CT slice. Field of view 400x400 mm.
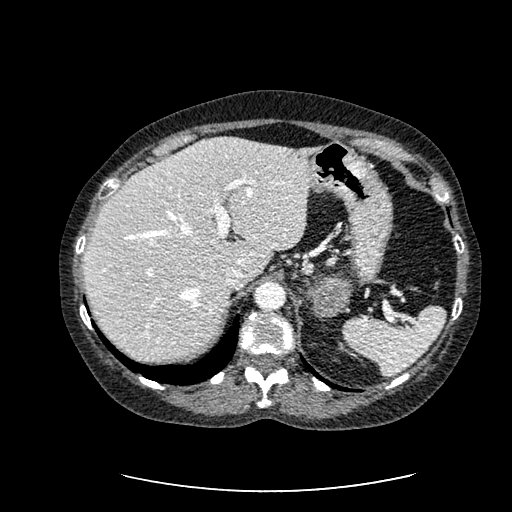

The liver lies within 83, 137, 321, 359.